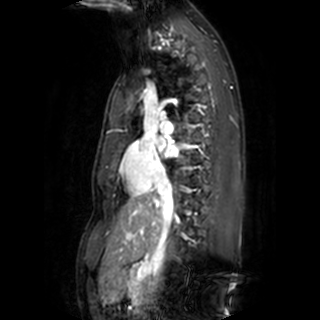 MR; Cardiac
The left atrium appears at x1=156, y1=137, x2=177, y2=157.